CT scan slice | Slice index 428

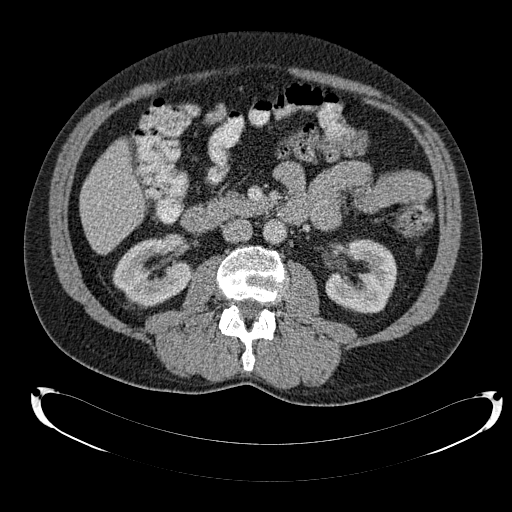
Liver = [81, 141, 144, 253].
Kidney = [326, 240, 396, 312], [113, 235, 192, 305].